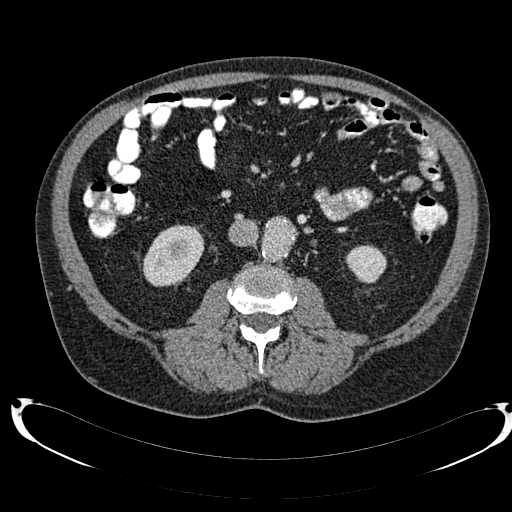
Image size 512x512 | Abdomen | CT scan slice
2 kidney regions appear at x1=143, y1=225, x2=203, y2=286; x1=346, y1=245, x2=386, y2=283.